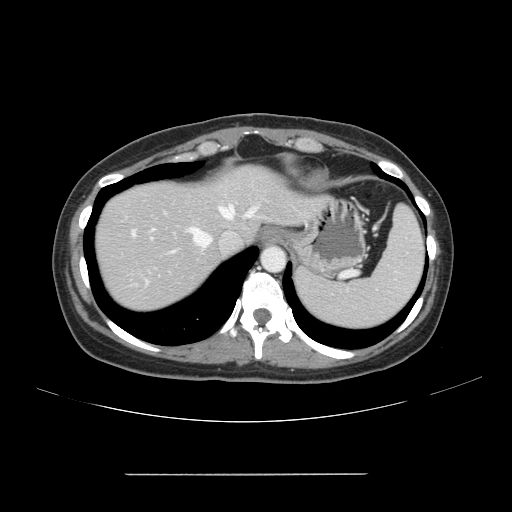 512x512. Abdomen. Computed tomography. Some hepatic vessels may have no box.
4 hepatic vessel regions are bounded by (190, 228, 210, 246), (220, 206, 233, 218), (132, 231, 134, 235), (246, 207, 255, 216).